Slice index 50 | Head
FLAIR MRI.
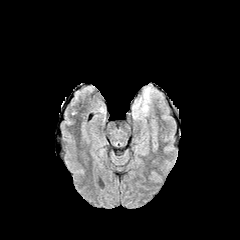
T1-weighted magnetic resonance.
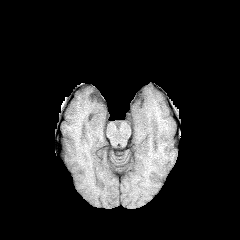
Post-contrast T1-weighted MRI.
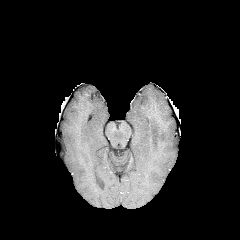
T2-weighted MR.
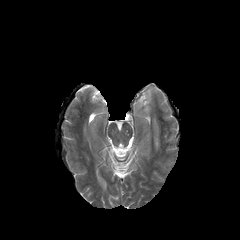
Edema = x1=141 y1=95 x2=149 y2=114.